Brain, 240x240
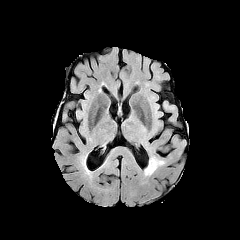
FLAIR MRI.
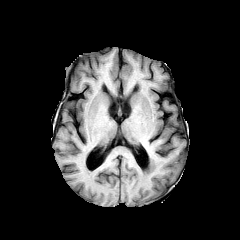
Same slice, T1-weighted MR image.
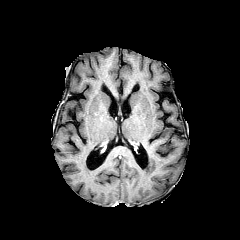
Post-contrast T1-weighted magnetic resonance.
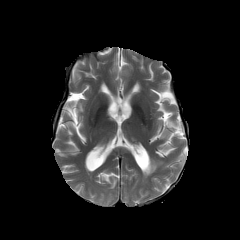
T2-weighted magnetic resonance of the same slice.
Segmented structures:
• edema: <bbox>144, 156, 164, 175</bbox>